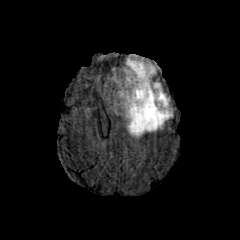
FLAIR MR.
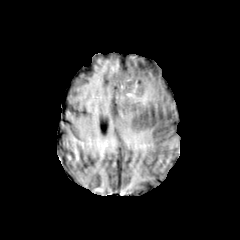
Same slice, T1-weighted MR image.
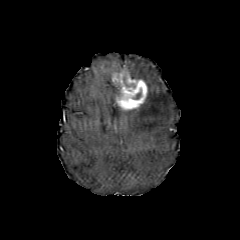
Post-contrast T1-weighted MRI of the same slice.
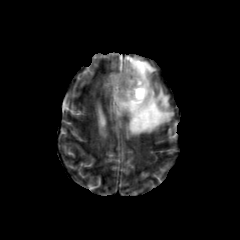
T2-weighted MRI.
240x240, Brain
The enhancing tumor appears at bbox=[112, 68, 147, 109]. The edema lies within bbox=[121, 55, 173, 136].